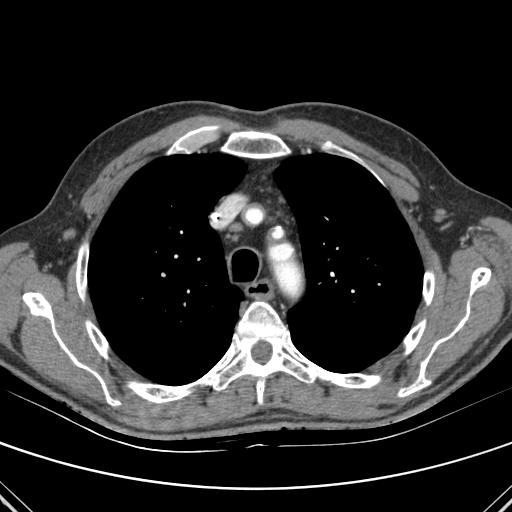
Thorax. CT scan slice.

Bone: bounding box x1=127, y1=301, x2=380, y2=403; x1=167, y1=126, x2=218, y2=153; x1=404, y1=319, x2=425, y2=354; x1=85, y1=320, x2=108, y2=358; x1=325, y1=141, x2=362, y2=164; x1=469, y1=267, x2=490, y2=296; x1=221, y1=131, x2=290, y2=158; x1=23, y1=292, x2=120, y2=405; x1=423, y1=271, x2=434, y2=305; x1=398, y1=302, x2=470, y2=396; x1=76, y1=243, x2=88, y2=300.
Lung: bounding box x1=88, y1=153, x2=246, y2=385; x1=274, y1=153, x2=423, y2=372.